Abdomen. Slice 37 of 139. CT.

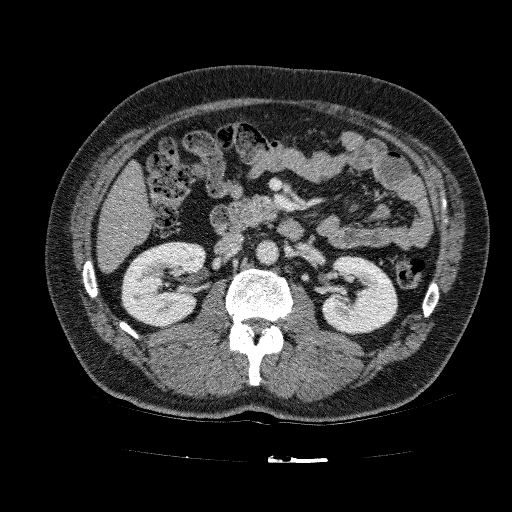 2 kidney regions are located at region(323, 257, 396, 332); region(122, 242, 204, 325). The liver is located at region(97, 162, 152, 272).